CT. Slice 54/113. Abdomen.
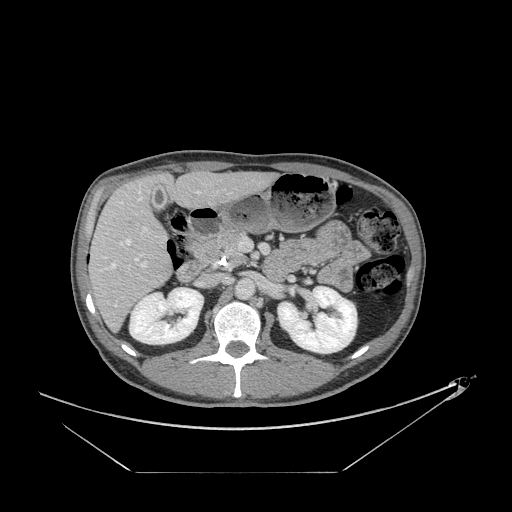
{
  "pancreatic_tumor": [
    "left=221, top=237, right=236, bottom=254"
  ],
  "pancreas": [
    "left=195, top=232, right=240, bottom=260"
  ]
}